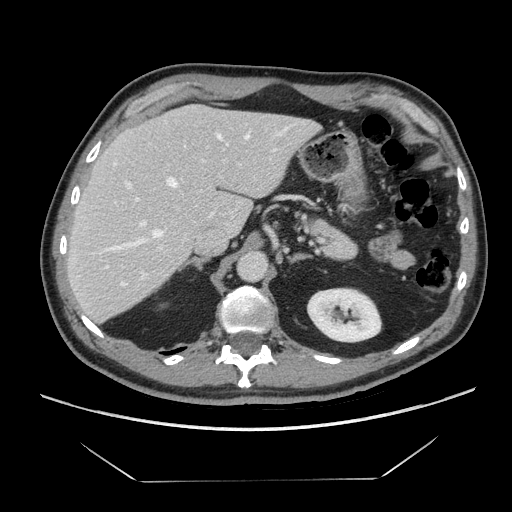 512x512 px, Abdomen, Computed tomography

Pancreas at box(311, 220, 357, 259).